T2-weighted MR.
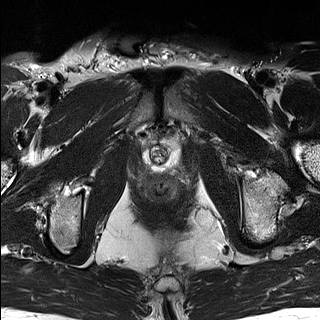
ADC MR image.
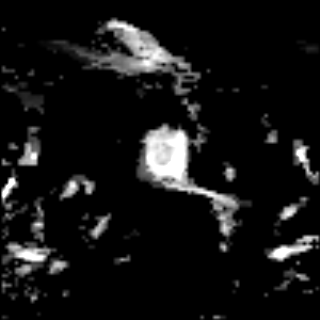
Prostate
{
  "prostate_peripheral_zone": [
    "rect(143, 138, 182, 174)"
  ],
  "prostate_transition_zone": [
    "rect(145, 138, 171, 163)"
  ]
}